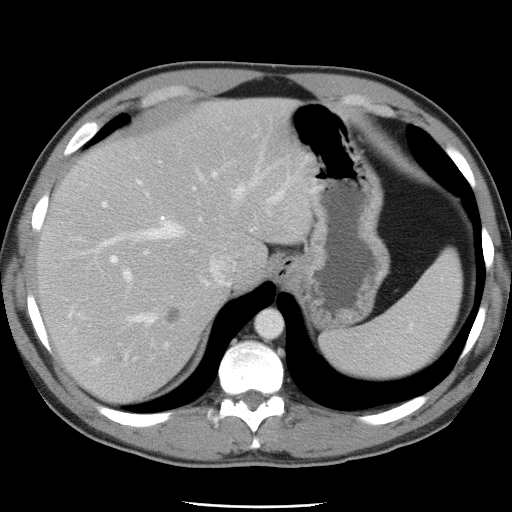

CT scan slice | 512x512

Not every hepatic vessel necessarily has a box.
* hepatic vessel: l=199, t=217, r=201, b=221; l=145, t=251, r=147, b=253; l=109, t=255, r=117, b=263; l=138, t=181, r=139, b=183; l=92, t=215, r=185, b=251; l=203, t=280, r=208, b=284; l=127, t=312, r=157, b=324; l=210, t=258, r=229, b=285; l=213, t=172, r=215, b=175; l=269, t=193, r=280, b=201; l=102, t=201, r=107, b=207; l=232, t=180, r=256, b=200; l=122, t=269, r=132, b=282
* liver tumor: l=166, t=306, r=182, b=323